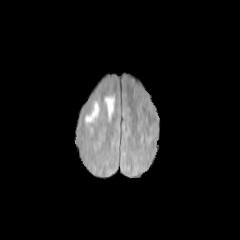
FLAIR MRI.
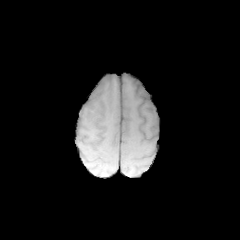
T1-weighted magnetic resonance of the same slice.
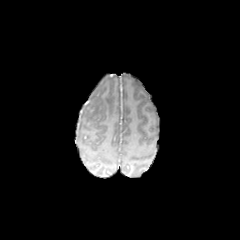
Post-contrast T1-weighted MR.
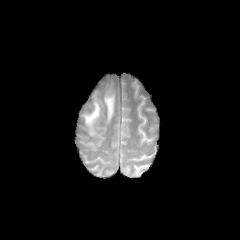
Same slice, T2-weighted MR.
Brain.
edema:
  - (104, 94, 114, 122)
  - (84, 100, 99, 130)